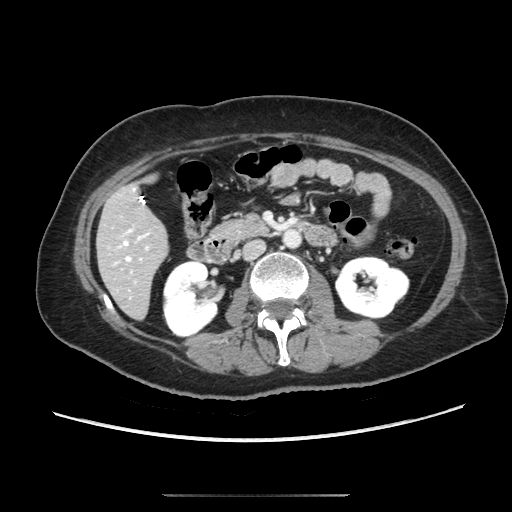

CT image | Abdomen

Pancreas — 215,214,266,240.